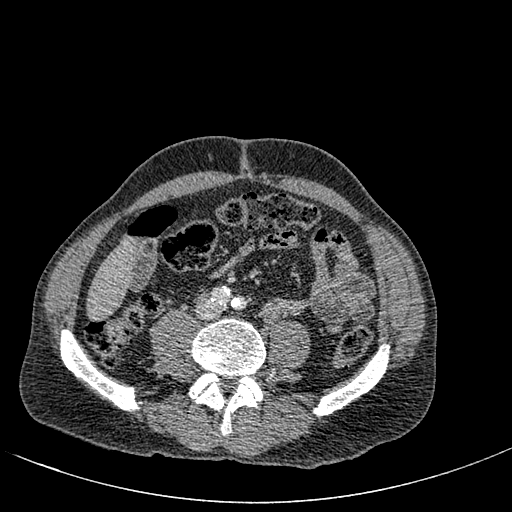
CT scan slice
The liver is bounded by x1=88, y1=241, x2=134, y2=318.